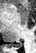 MRI; Hippocampus
* posterior hippocampus: l=13, t=43, r=22, b=47